Image size 240x240; Slice 118/155
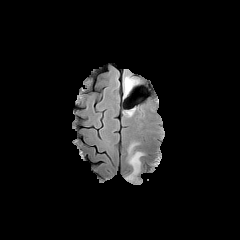
FLAIR MR.
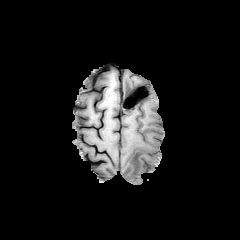
T1-weighted MRI.
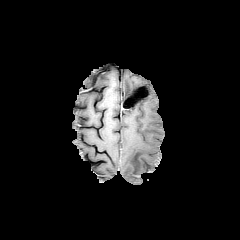
Post-contrast T1-weighted MR image.
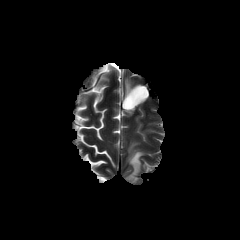
Same slice, T2-weighted MR.
{"edema": ["(125,142,145,182)", "(123,78,132,95)"]}